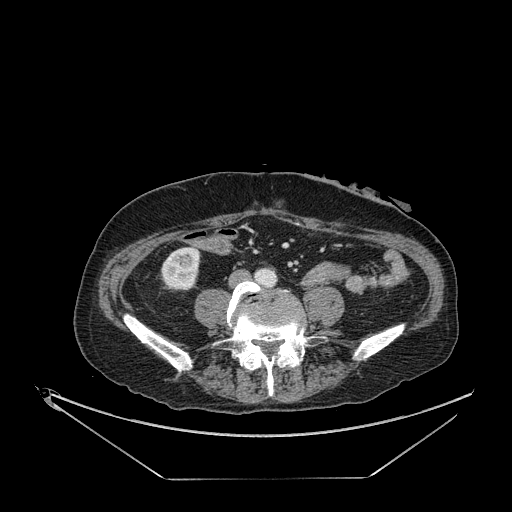

CT image

The kidney lies within region(162, 247, 199, 289).